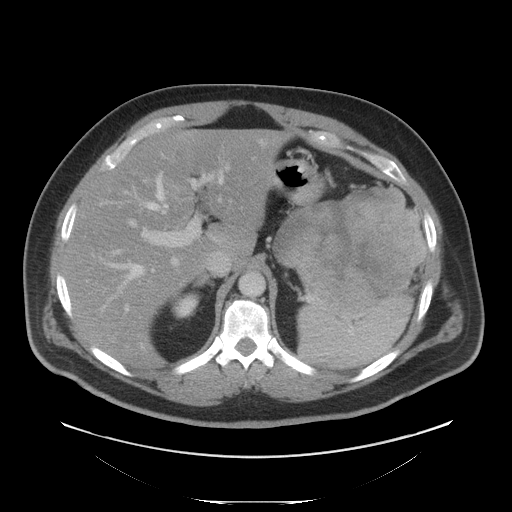

512x512 px. Computed tomography.

Segmented structures:
- pancreatic tumor: region(274, 188, 426, 315)
- pancreas: region(346, 301, 378, 317)